MRI; Medial temporal lobe; Slice index 14
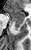
The anterior hippocampus lies within (6,7,25,18). The posterior hippocampus is bounded by (11,19,23,30).